Slice 77 of 155 | Head
FLAIR magnetic resonance.
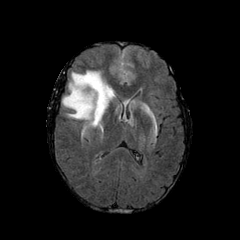
T1-weighted MR.
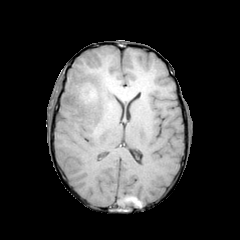
Post-contrast T1-weighted MR.
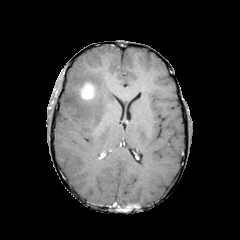
T2-weighted MR image.
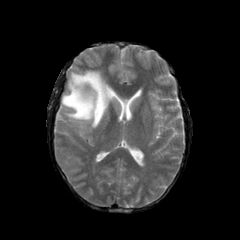
The enhancing tumor appears at 80, 83, 94, 100. The edema is located at 62, 70, 115, 128.